Slice index 38 | Liver | CT scan slice
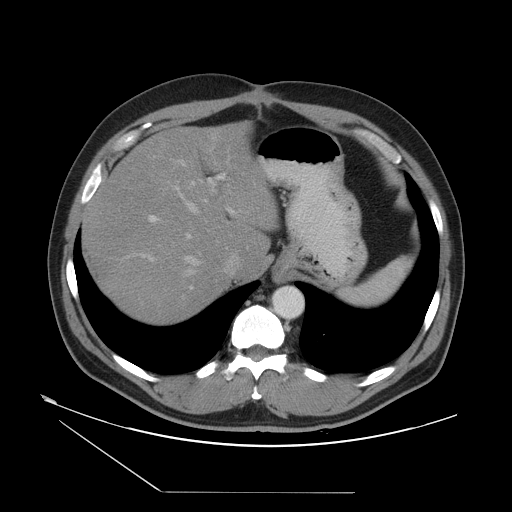 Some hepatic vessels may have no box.
13 hepatic vessel regions appear at (190, 287, 191, 289), (186, 202, 195, 212), (191, 182, 193, 185), (207, 179, 215, 192), (216, 174, 224, 179), (199, 180, 200, 181), (183, 270, 193, 275), (226, 207, 232, 213), (186, 234, 189, 238), (148, 216, 156, 221), (178, 160, 183, 165), (131, 254, 152, 261), (185, 256, 197, 265).